FLAIR MR image.
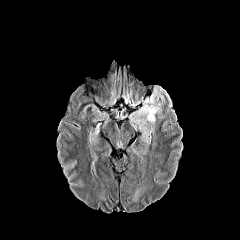
T1-weighted MR image.
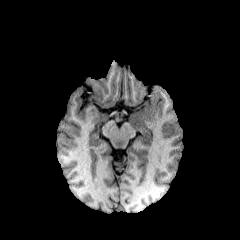
Post-contrast T1-weighted magnetic resonance.
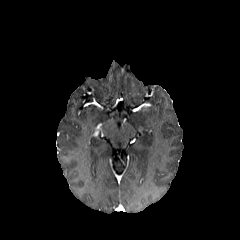
T2-weighted MR.
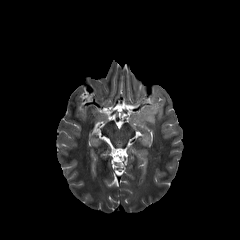
Head
The edema is bounded by <bbox>129, 88, 165, 141</bbox>.